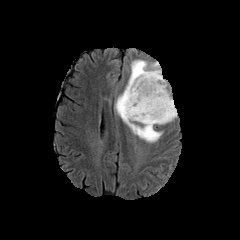
FLAIR magnetic resonance.
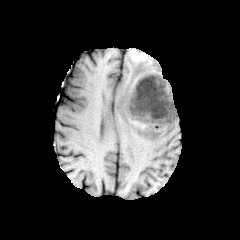
Same slice, T1-weighted MRI.
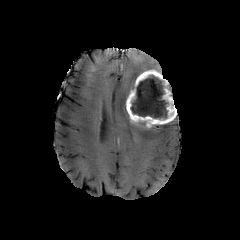
Same slice, post-contrast T1-weighted MR image.
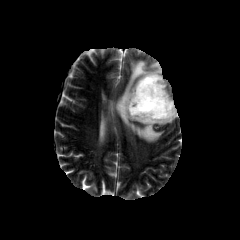
T2-weighted MR image.
Brain.
<segmentation>
  <enhancing_tumor>box(126, 70, 176, 127)</enhancing_tumor>
  <edema>box(113, 59, 164, 143)</edema>
  <non-enhancing_tumor_core>box(130, 78, 168, 119)</non-enhancing_tumor_core>
</segmentation>